Head, Image width 240 mm
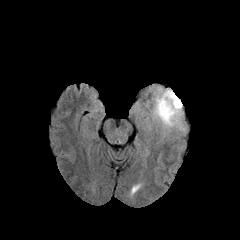
FLAIR MR image.
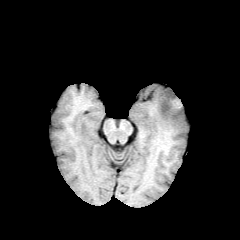
T1-weighted MR image of the same slice.
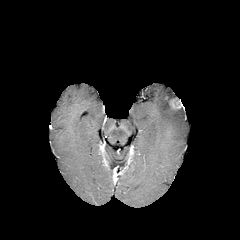
Post-contrast T1-weighted MR.
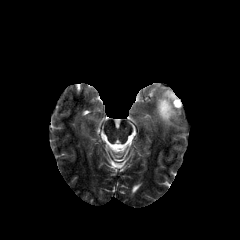
T2-weighted magnetic resonance.
The edema is located at box(131, 84, 187, 138). The enhancing tumor is located at box(169, 97, 182, 110).